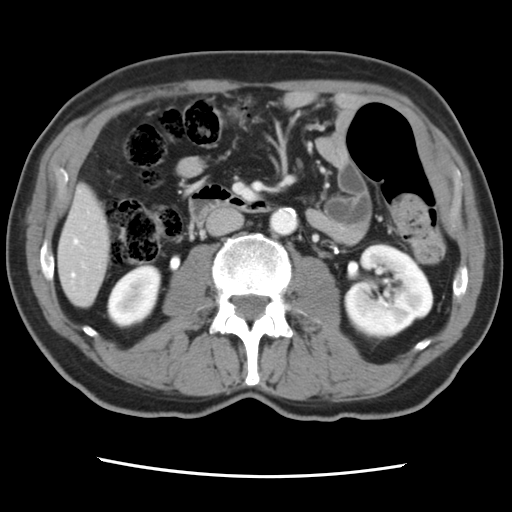

CT slice
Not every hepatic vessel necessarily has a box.
* hepatic vessel: 75:239:77:243, 72:273:75:275